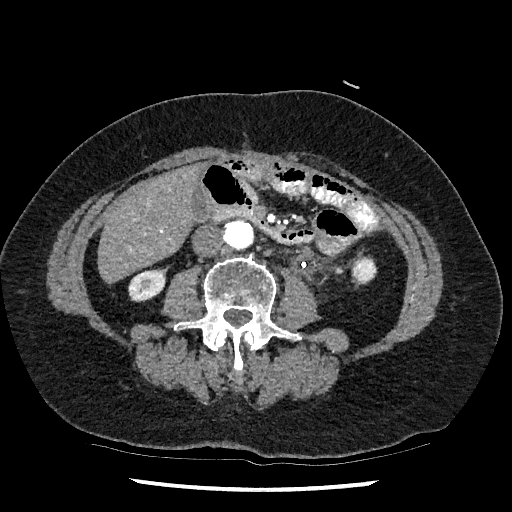 CT image; Liver
Liver: 99,164,201,283.
Kidney: 129,270,164,300; 353,259,375,282.